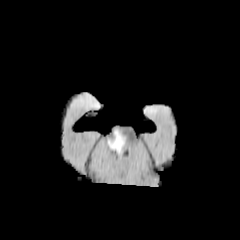
FLAIR magnetic resonance.
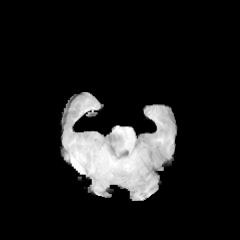
T1-weighted MR of the same slice.
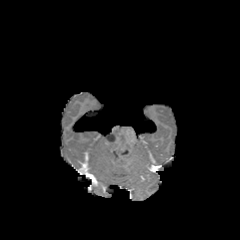
Post-contrast T1-weighted magnetic resonance.
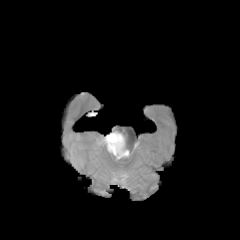
T2-weighted MR.
The non-enhancing tumor core is bounded by [106, 134, 124, 153]. The edema lies within [113, 127, 128, 145].